FLAIR MR.
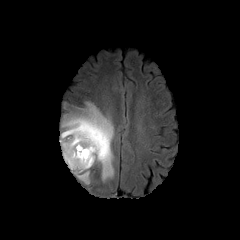
T1-weighted MR.
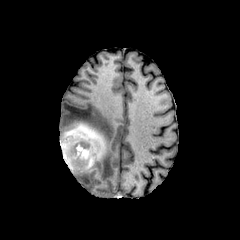
Post-contrast T1-weighted MR.
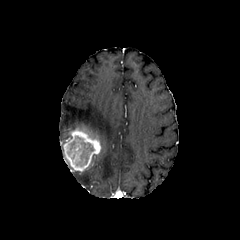
T2-weighted MRI.
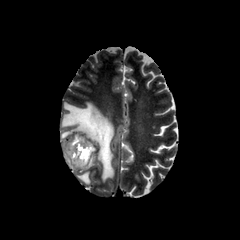
2 edema regions appear at bbox=[61, 102, 113, 180]; bbox=[77, 173, 89, 184]. 2 non-enhancing tumor core regions appear at bbox=[68, 124, 107, 171]; bbox=[61, 136, 94, 166]. The enhancing tumor appears at bbox=[63, 131, 99, 172].